FLAIR MR.
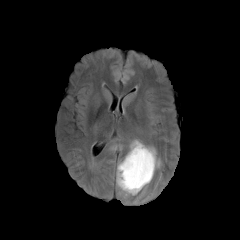
T1-weighted MR.
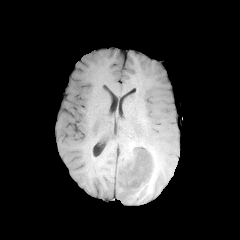
Post-contrast T1-weighted MRI.
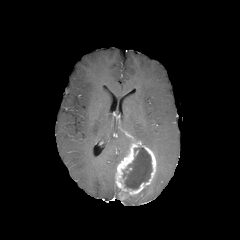
T2-weighted MR.
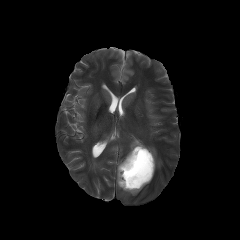
240x240 px, Head
Segmented structures:
- enhancing tumor: box=[115, 141, 155, 200]
- edema: box=[141, 141, 161, 168]; box=[117, 138, 141, 165]
- non-enhancing tumor core: box=[123, 147, 152, 188]